Brain
FLAIR magnetic resonance.
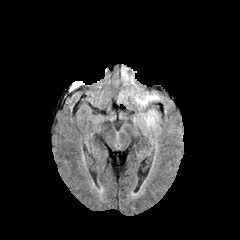
T1-weighted MR.
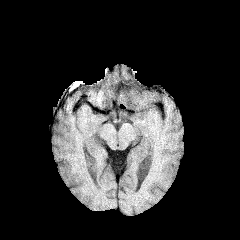
Post-contrast T1-weighted magnetic resonance.
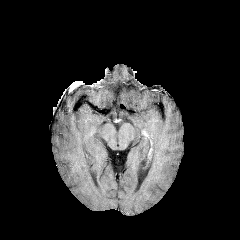
T2-weighted magnetic resonance.
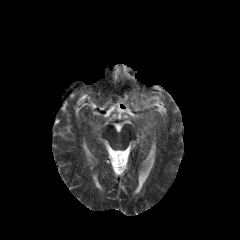
2 edema regions are located at (145,111,153,125), (137,95,158,106).